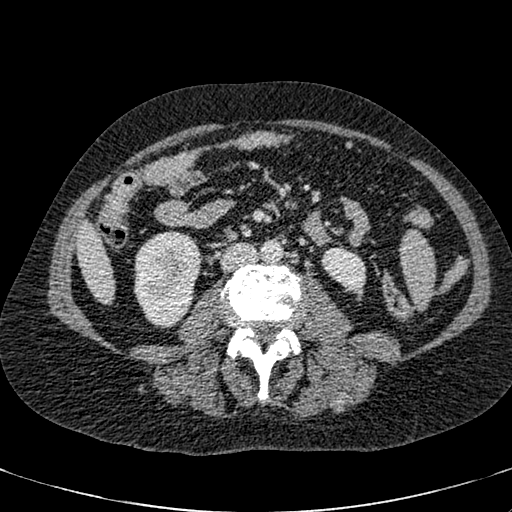 CT
<segmentation>
  <kidney>x1=135 y1=232 x2=200 y2=326, x1=322 y1=248 x2=361 y2=289</kidney>
  <liver>x1=75 y1=222 x2=113 y2=300</liver>
</segmentation>